Brain. Image size 240x240.
FLAIR MR.
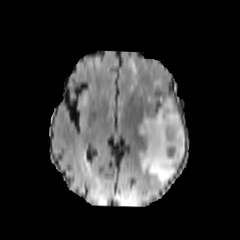
T1-weighted MRI.
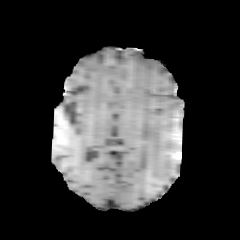
Post-contrast T1-weighted MR.
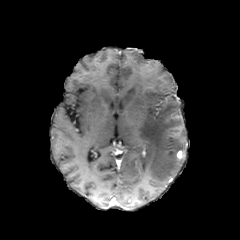
T2-weighted magnetic resonance.
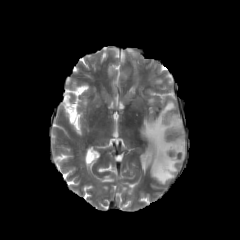
<segmentation>
  <edema>bbox(138, 96, 186, 184); bbox(129, 61, 140, 84)</edema>
</segmentation>